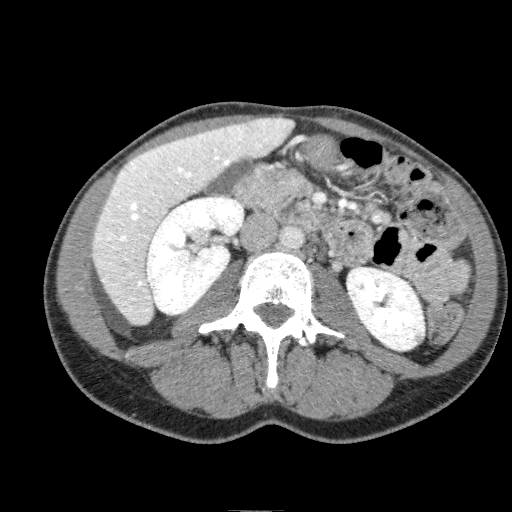 Computed tomography. Liver: bounding box 92, 117, 294, 325.
Kidney: bounding box 147, 197, 242, 314; 347, 267, 424, 349.